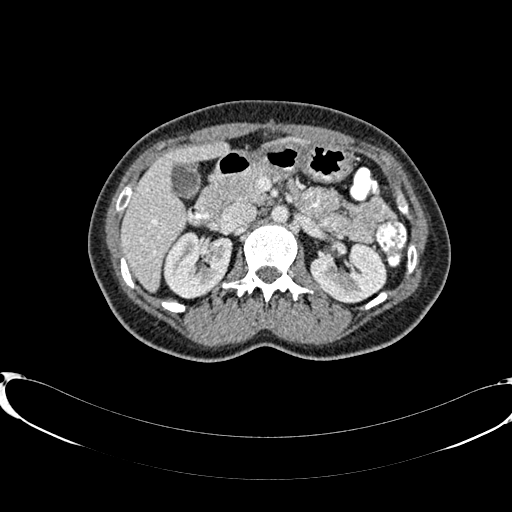 Computed tomography. 2 kidney regions are located at 312:245:384:301, 165:234:230:297. 2 liver regions are located at 264:137:308:146, 120:143:228:291.